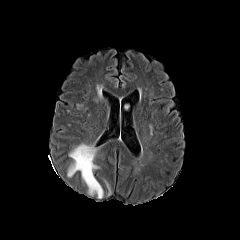
FLAIR magnetic resonance.
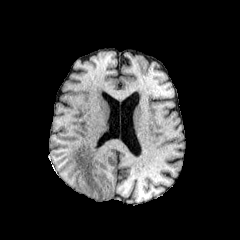
T1-weighted MR image of the same slice.
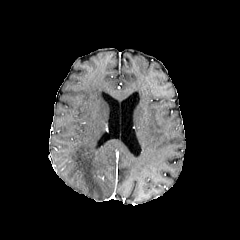
Same slice, post-contrast T1-weighted MRI.
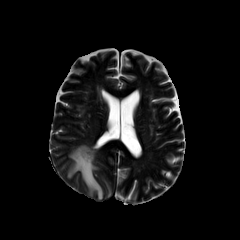
T2-weighted MRI.
Brain
Edema: bounding box bbox=[67, 144, 103, 199].